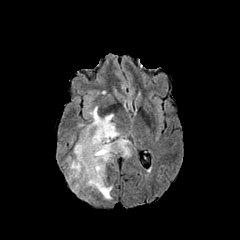
FLAIR magnetic resonance.
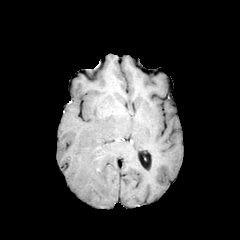
T1-weighted magnetic resonance.
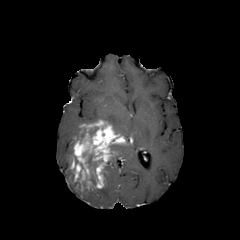
Post-contrast T1-weighted MRI.
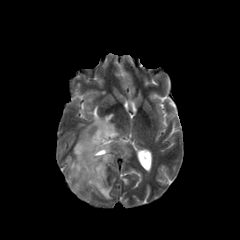
Same slice, T2-weighted MRI.
Head.
Edema = [71, 182, 80, 193], [114, 145, 130, 157], [86, 106, 119, 132], [66, 169, 73, 184], [66, 156, 72, 168], [90, 179, 112, 199].
Non-enhancing tumor core = [87, 154, 97, 185], [88, 127, 98, 136].
Enhancing tumor = [70, 119, 128, 191].